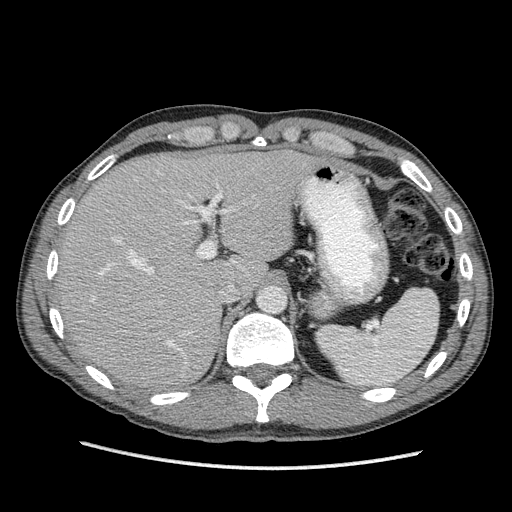 CT, 512x512
{
  "liver": [
    "x1=55, y1=148, x2=327, y2=392"
  ]
}